FLAIR magnetic resonance.
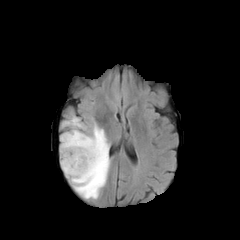
T1-weighted MR.
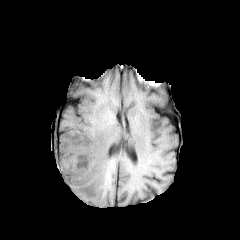
Post-contrast T1-weighted magnetic resonance.
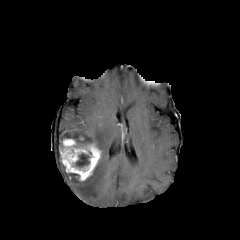
T2-weighted MR image.
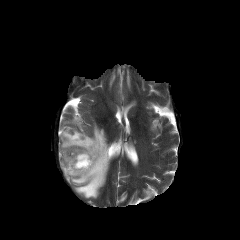
240x240; Head
Enhancing tumor — left=59, top=136, right=102, bottom=182.
Edema — left=60, top=116, right=109, bottom=199.
Non-enhancing tumor core — left=76, top=154, right=89, bottom=166.